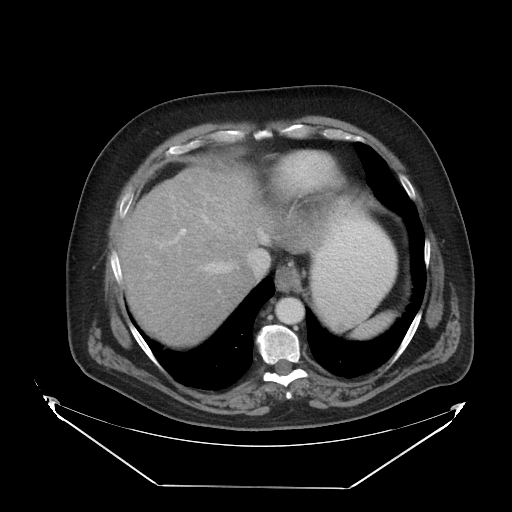
CT | Abdomen
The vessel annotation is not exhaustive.
8 hepatic vessel regions are located at 247, 250, 268, 275; 239, 231, 241, 233; 257, 229, 267, 241; 201, 212, 222, 231; 156, 241, 169, 246; 171, 240, 175, 243; 177, 230, 185, 238; 199, 261, 234, 273.